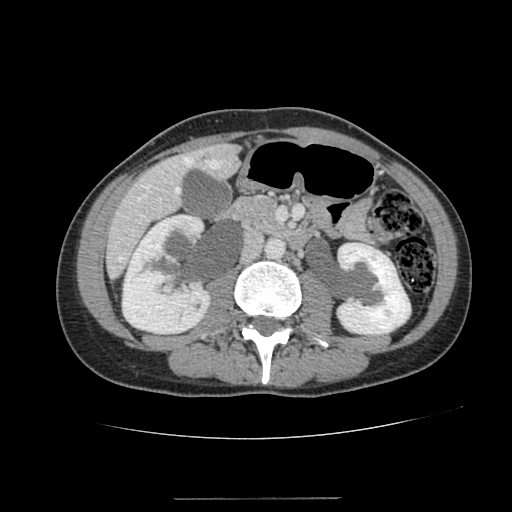

CT image, Liver
2 kidney regions are bounded by bbox=[338, 243, 410, 334]; bbox=[122, 215, 209, 333]. The liver is bounded by bbox=[106, 143, 239, 278].